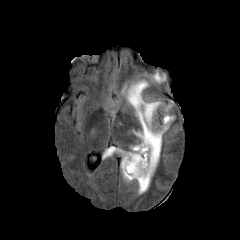
FLAIR MR.
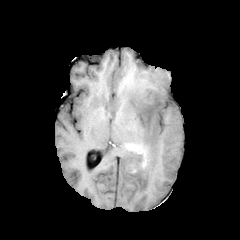
Same slice, T1-weighted MRI.
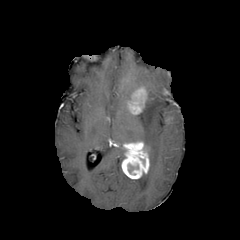
Post-contrast T1-weighted MR image.
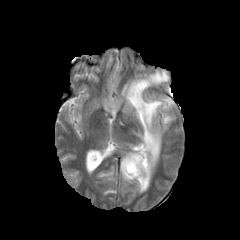
Same slice, T2-weighted MR image.
Head.
2 edema regions are bounded by 121,71,166,102; 135,92,175,193. 2 enhancing tumor regions appear at 122,142,148,178; 130,88,144,113.